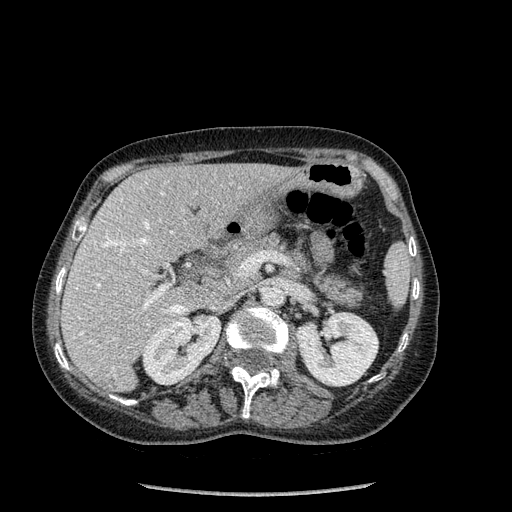

CT
The liver is located at x1=62, y1=164, x2=300, y2=392. 2 focal liver lesion regions are bounded by x1=184, y1=289, x2=199, y2=303; x1=96, y1=367, x2=116, y2=388. 2 kidney regions are located at x1=296, y1=312, x2=377, y2=385; x1=143, y1=316, x2=220, y2=384. 9 bone regions appear at x1=369, y1=375, x2=380, y2=381; x1=54, y1=343, x2=69, y2=369; x1=398, y1=333, x2=407, y2=351; x1=109, y1=394, x2=136, y2=405; x1=412, y1=278, x2=419, y2=299; x1=226, y1=306, x2=288, y2=357; x1=55, y1=267, x2=65, y2=293; x1=408, y1=237, x2=416, y2=256; x1=231, y1=364, x2=279, y2=417.